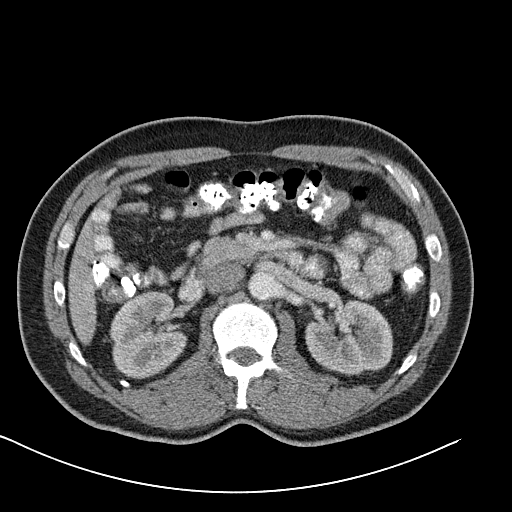
CT
colon tumor: 323, 191, 349, 222